CT scan slice, Liver, Slice 22/47, Field of view 432 mm wide, 5.00 mm slice spacing, 512x512 px
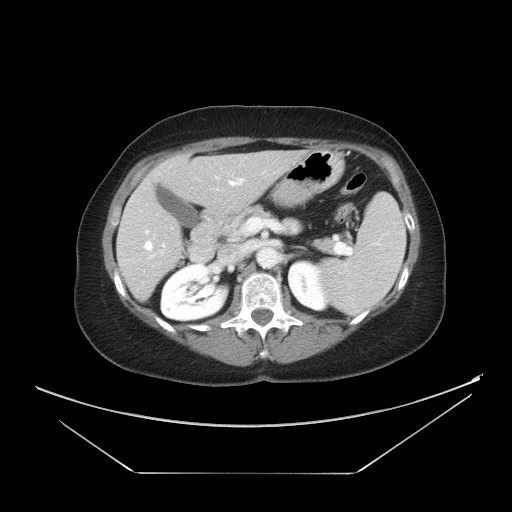

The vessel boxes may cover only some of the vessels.
Hepatic vessel: bounding box [229,178,242,185], [229,265,232,268], [213,265,219,272], [229,253,236,260], [216,176,218,178], [161,251,162,253], [144,241,152,249], [219,259,228,263], [145,230,148,233], [241,253,244,253], [149,255,153,257], [162,244,164,247].